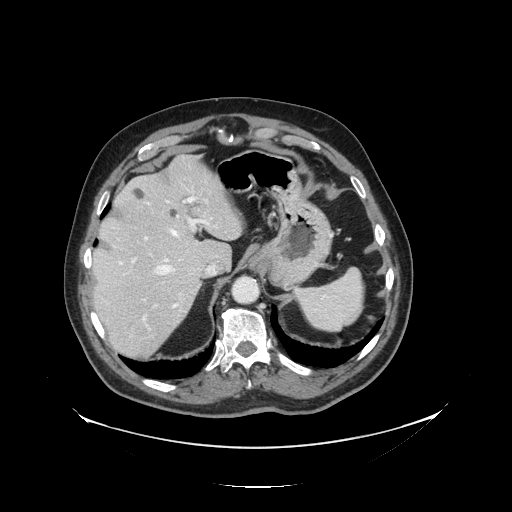
512x512 | Liver | CT scan slice

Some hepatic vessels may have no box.
Most prominent 15 of 17 hepatic vessel regions: bounding box {"x1": 179, "y1": 294, "x2": 181, "y2": 295}, {"x1": 170, "y1": 230, "x2": 178, "y2": 236}, {"x1": 174, "y1": 305, "x2": 176, "y2": 307}, {"x1": 215, "y1": 226, "x2": 217, "y2": 227}, {"x1": 183, "y1": 191, "x2": 195, "y2": 203}, {"x1": 149, "y1": 328, "x2": 152, "y2": 333}, {"x1": 132, "y1": 259, "x2": 135, "y2": 262}, {"x1": 143, "y1": 316, "x2": 147, "y2": 327}, {"x1": 145, "y1": 238, "x2": 147, "y2": 240}, {"x1": 155, "y1": 259, "x2": 168, "y2": 275}, {"x1": 147, "y1": 202, "x2": 149, "y2": 204}, {"x1": 189, "y1": 220, "x2": 210, "y2": 228}, {"x1": 143, "y1": 299, "x2": 145, "y2": 301}, {"x1": 207, "y1": 266, "x2": 214, "y2": 271}, {"x1": 170, "y1": 267, "x2": 175, "y2": 271}.
Liver tumor: bounding box {"x1": 159, "y1": 169, "x2": 169, "y2": 183}, {"x1": 133, "y1": 188, "x2": 144, "y2": 199}.